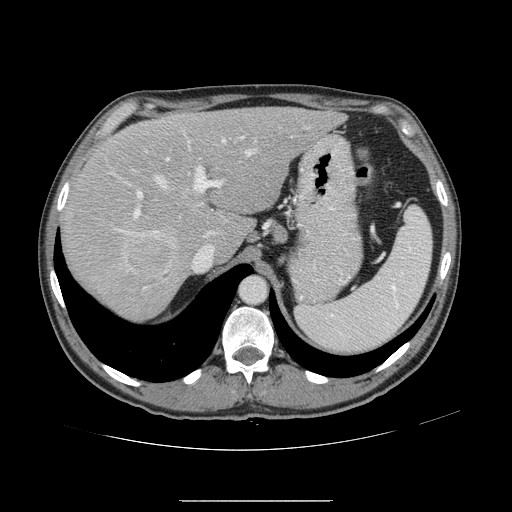 Computed tomography | Liver
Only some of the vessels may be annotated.
The liver tumor appears at box(129, 243, 170, 272). 13 hepatic vessel regions are located at box(155, 176, 167, 186); box(144, 287, 147, 288); box(203, 231, 215, 236); box(245, 149, 254, 155); box(240, 136, 242, 138); box(222, 139, 224, 142); box(166, 158, 169, 160); box(194, 166, 223, 190); box(153, 230, 158, 236); box(138, 191, 141, 197); box(117, 229, 144, 236); box(161, 233, 164, 236); box(134, 208, 139, 216).